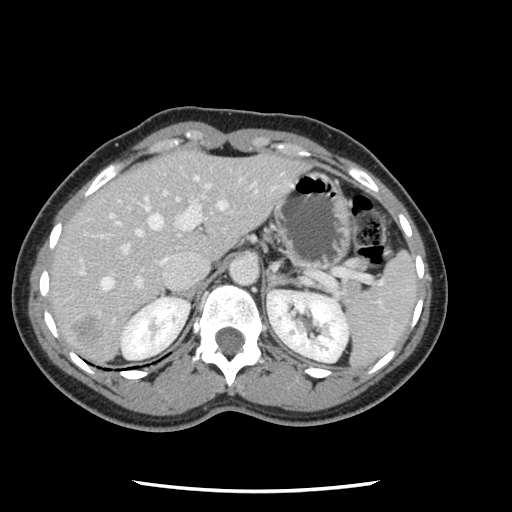

512x512 px | CT scan slice | Liver
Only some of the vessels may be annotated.
liver_tumor:
  - [75,317,101,346]
hepatic_vessel:
  - [121,244,127,251]
  - [205,184,209,186]
  - [194,176,197,179]
  - [251,184,256,191]
  - [135,230,141,234]
  - [176,197,178,200]
  - [217,201,225,208]
  - [176,203,200,228]
  - [134,277,141,285]
  - [163,191,165,193]
  - [144,195,161,228]
  - [101,276,112,288]
  - [109,214,112,218]
  - [80,269,83,272]